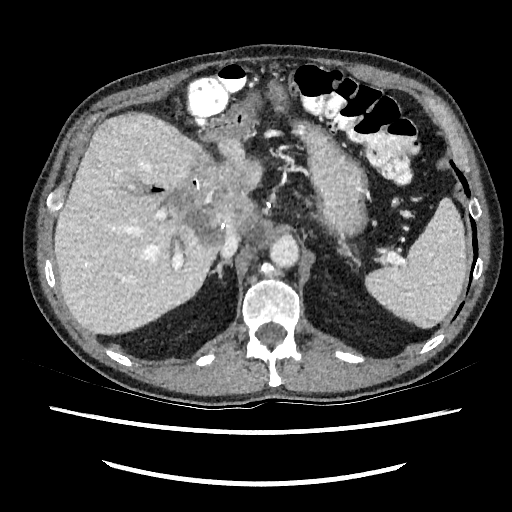 CT scan slice, Liver
Findings:
- liver: (x1=54, y1=112, x2=220, y2=333), (x1=192, y1=178, x2=199, y2=187), (x1=219, y1=139, x2=262, y2=199)
- hepatic lesion: (x1=159, y1=151, x2=256, y2=245)